MRI; Hippocampus; Field of view 35x53 mm; 35x53 px
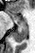
posterior_hippocampus:
  - <box>12,24,27,42</box>
anterior_hippocampus:
  - <box>7,12,25,23</box>